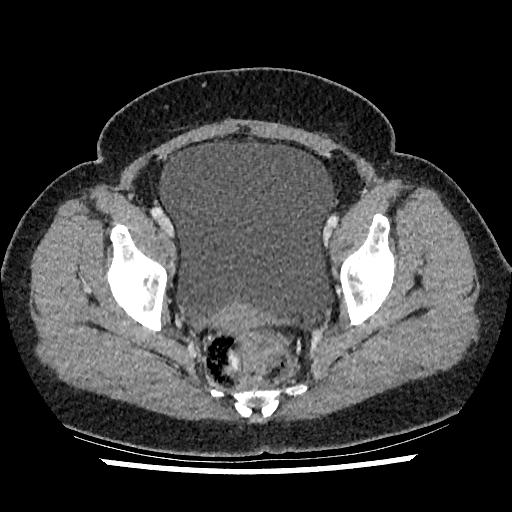 Pelvis; CT
Urinary bladder at 159,141,333,326.